FLAIR MR image.
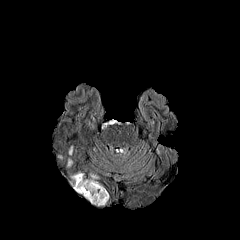
T1-weighted MRI.
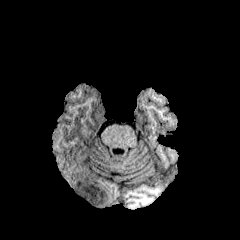
Post-contrast T1-weighted magnetic resonance.
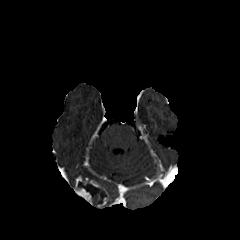
T2-weighted magnetic resonance.
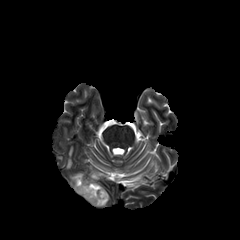
240x240
Enhancing tumor: bounding box box(74, 175, 92, 204).
Non-enhancing tumor core: bounding box box(76, 176, 108, 208).